Cardiac. 320x320. MR.

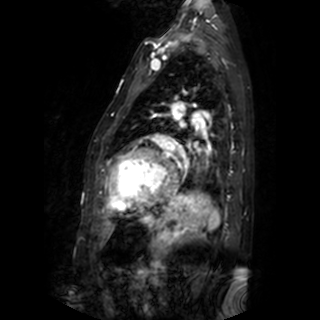

left atrium: l=173, t=111, r=180, b=119